T2-weighted magnetic resonance.
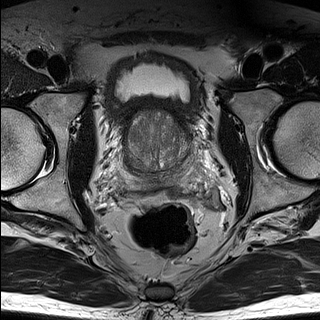
ADC magnetic resonance.
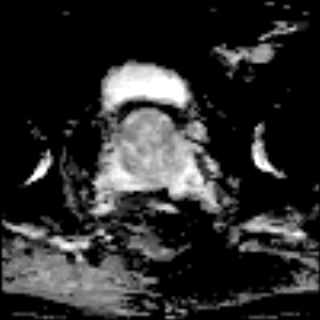
320x320
The prostate transition zone appears at x1=124, y1=112, x2=196, y2=178. The prostate peripheral zone is located at x1=123, y1=154, x2=196, y2=189.